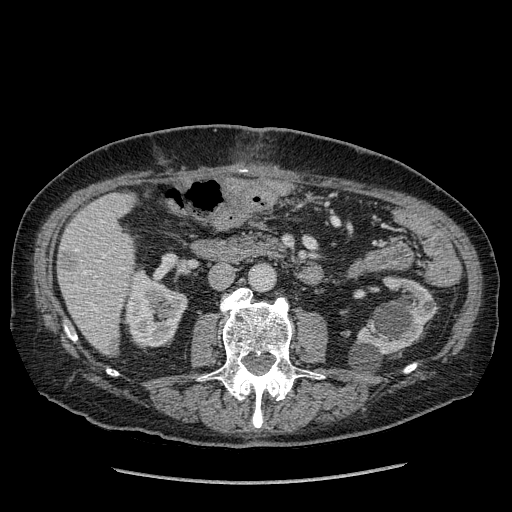 Liver; 512x512 px; CT scan slice
focal_liver_lesion:
  - (x1=58, y1=252, x2=77, y2=268)
  - (x1=112, y1=337, x2=119, y2=354)
liver:
  - (x1=58, y1=193, x2=134, y2=356)
kidney:
  - (x1=126, y1=271, x2=186, y2=345)
  - (x1=357, y1=277, x2=436, y2=354)